CT image. Slice index 57. Abdomen.
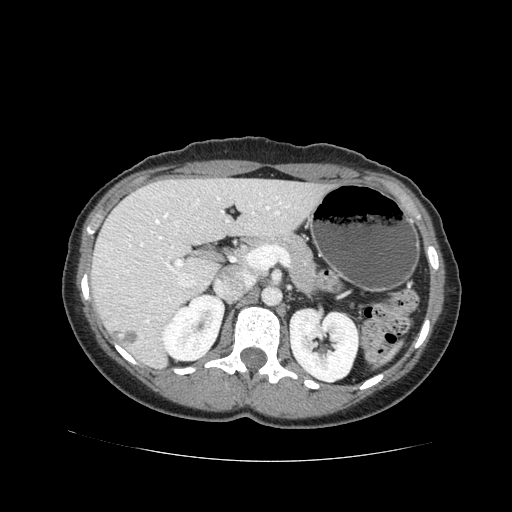
Pancreas: region(267, 235, 318, 294).